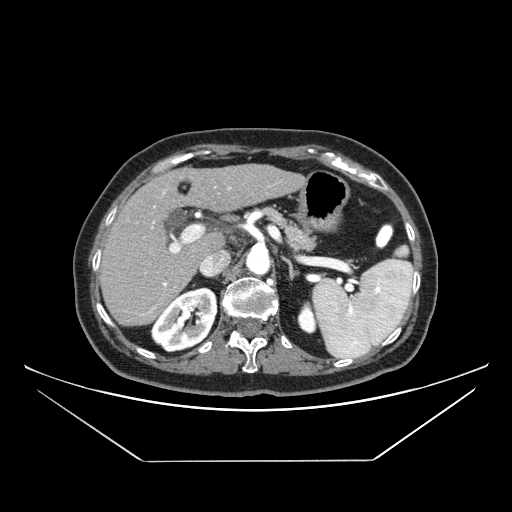

Abdomen | 512x512 px | Computed tomography
Pancreas = <box>257,206,315,252</box>.